240x240
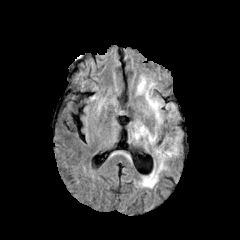
FLAIR MR image.
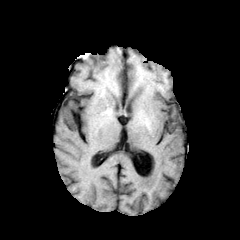
Same slice, T1-weighted MRI.
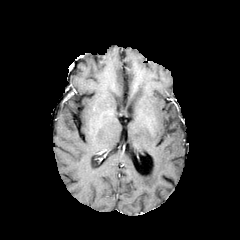
Same slice, post-contrast T1-weighted MR image.
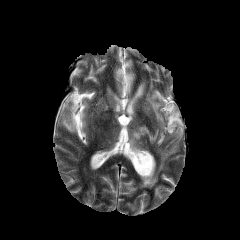
T2-weighted magnetic resonance of the same slice.
Edema at box(128, 78, 181, 188).